Cardiac | MR | Field of view 400 mm wide, 1.37 mm slice spacing
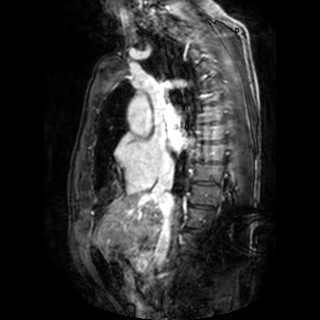
Left atrium = (x1=171, y1=130, x2=190, y2=151).